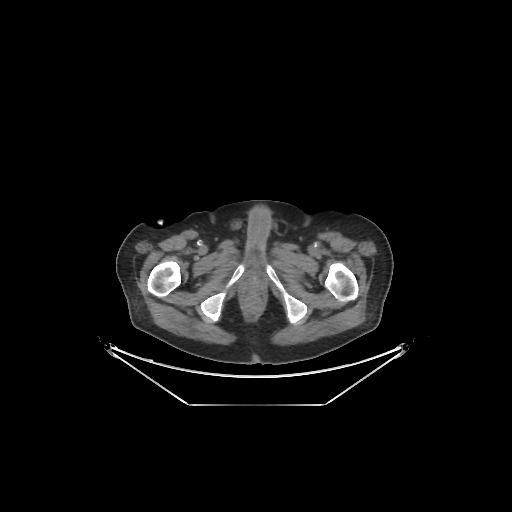
512x512. Computed tomography.
Annotated regions:
• bone: box=[147, 260, 180, 296]; box=[266, 265, 306, 323]; box=[201, 291, 225, 320]; box=[227, 265, 244, 287]; box=[325, 262, 358, 301]